Brain | Slice index 53
FLAIR MR.
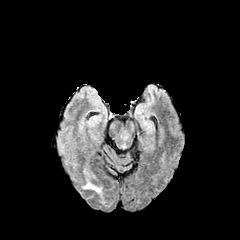
T1-weighted MRI.
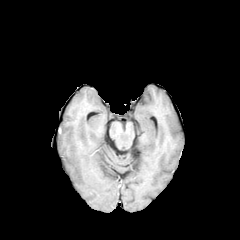
Post-contrast T1-weighted MRI.
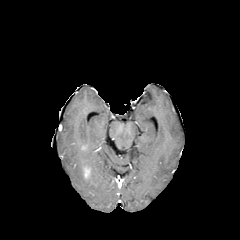
T2-weighted MR image.
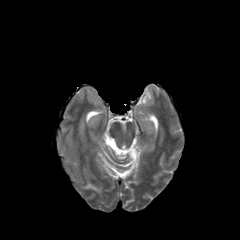
Edema: bounding box [82,177,102,196].